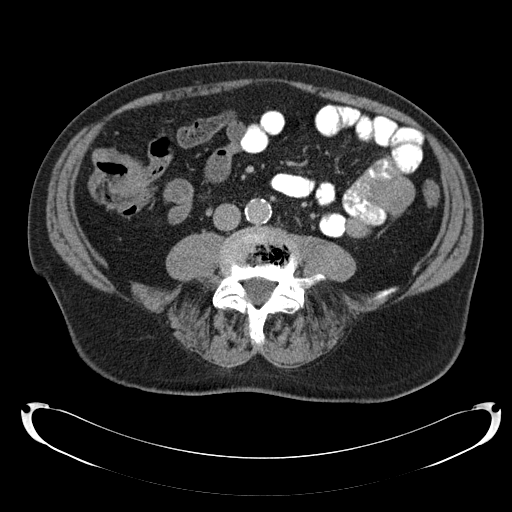
CT scan slice; Image size 512x512
Colon tumor: left=92, top=148, right=144, bottom=198; left=88, top=170, right=103, bottom=194.